CT slice | Slice index 144 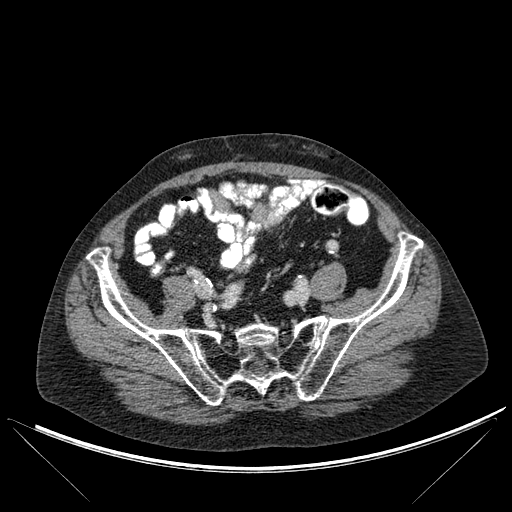 {"bone": ["(left=86, top=232, right=423, bottom=405)"]}